CT slice; Slice 303/574; Image width 411 mm
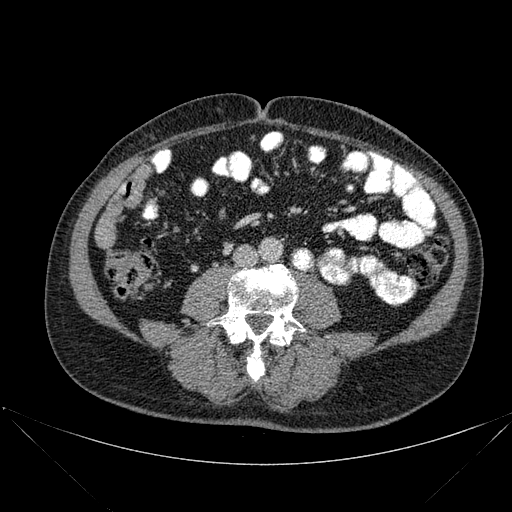 bone:
  - 212:264:304:380